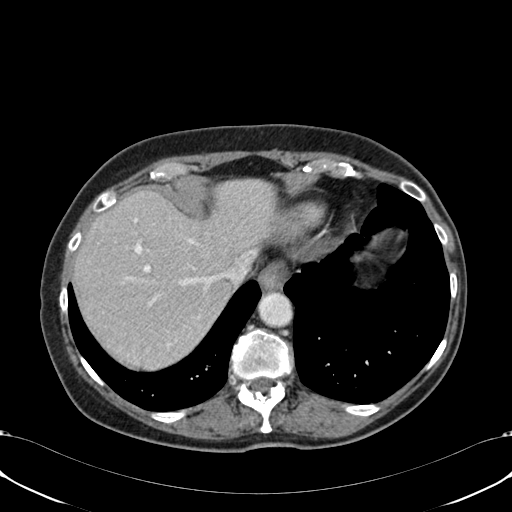 CT. Liver. 512x512.

Liver = bbox=[74, 180, 275, 366].